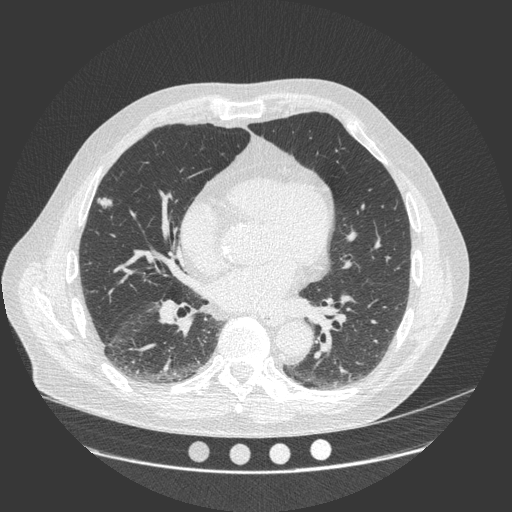
Computed tomography
Lung tumor: bounding box box(94, 193, 114, 210).